Image size 240x240
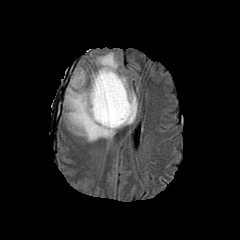
FLAIR MRI.
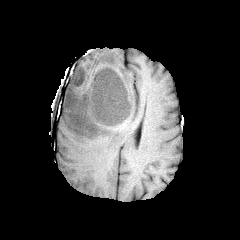
Same slice, T1-weighted MR image.
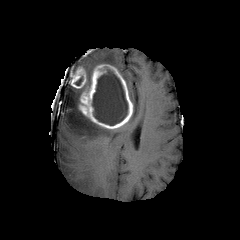
Post-contrast T1-weighted MR image.
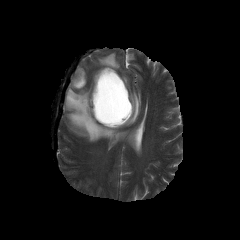
T2-weighted MRI.
non-enhancing_tumor_core:
  - <box>92,70,128,125</box>
enhancing_tumor:
  - <box>70,66,87,88</box>
  - <box>78,64,133,129</box>
edema:
  - <box>121,74,138,126</box>
  - <box>90,52,120,70</box>
  - <box>63,84,116,141</box>